FLAIR MR image.
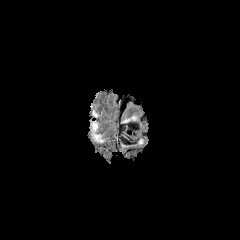
T1-weighted magnetic resonance.
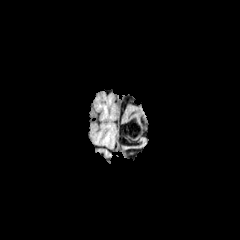
Post-contrast T1-weighted MR.
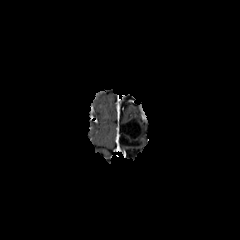
T2-weighted MR image.
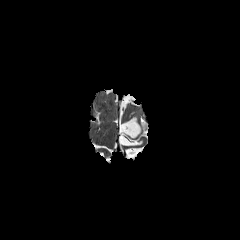
Brain, 240x240 px
The edema is at [91,122,101,143].